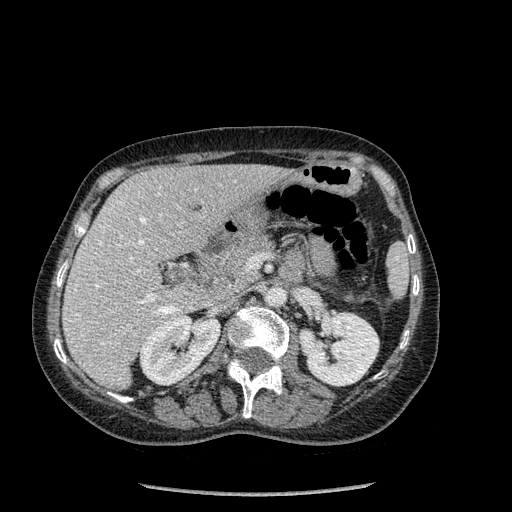
CT | 512x512 px

Kidney — box=[300, 313, 378, 385]; box=[140, 316, 219, 384].
Bone — box=[107, 392, 132, 402]; box=[400, 330, 409, 348]; box=[227, 306, 289, 417]; box=[54, 338, 66, 363]; box=[407, 234, 415, 253]; box=[56, 261, 68, 287]; box=[412, 275, 419, 295].
Liver — box=[62, 164, 293, 390].